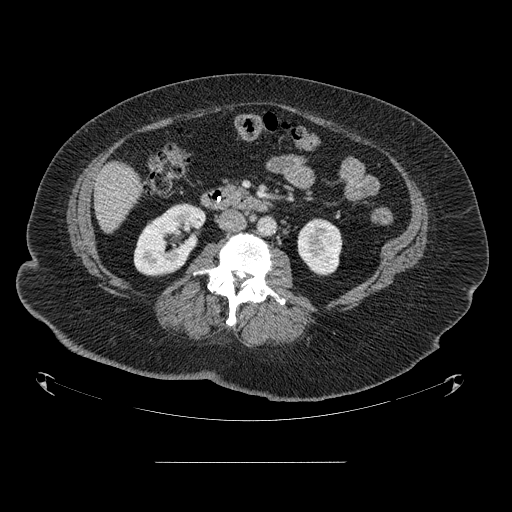 Abdomen, 512x512, CT scan slice
{"pancreas": ["box=[230, 187, 243, 193]"]}